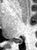

37x50 | MR image

The posterior hippocampus lies within (14, 40, 22, 43).